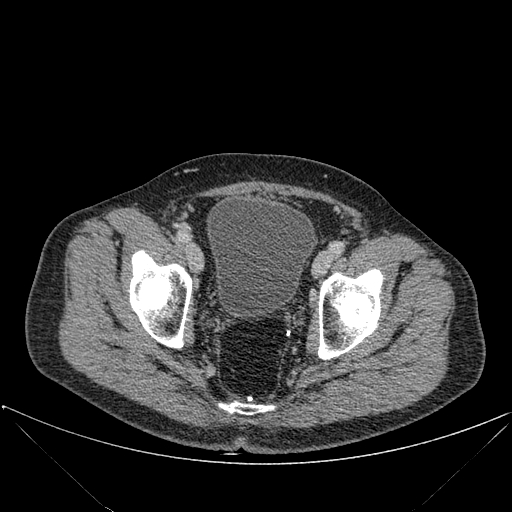

Image size 512x512 | CT scan slice
Bone — box=[219, 402, 273, 414]; box=[318, 269, 382, 359]; box=[129, 250, 191, 347].
Urinary bladder — box=[206, 196, 315, 318].